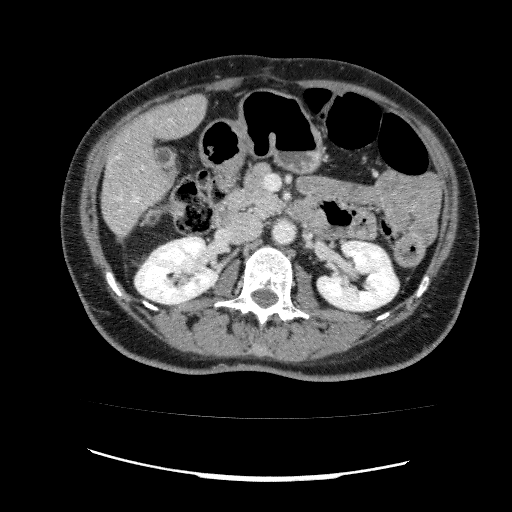 512x512 px. CT scan slice.

The liver appears at (left=100, top=93, right=207, bottom=237). 2 kidney regions appear at (left=135, top=237, right=217, bottom=303), (left=317, top=241, right=398, bottom=310).